CT scan slice, 512x512
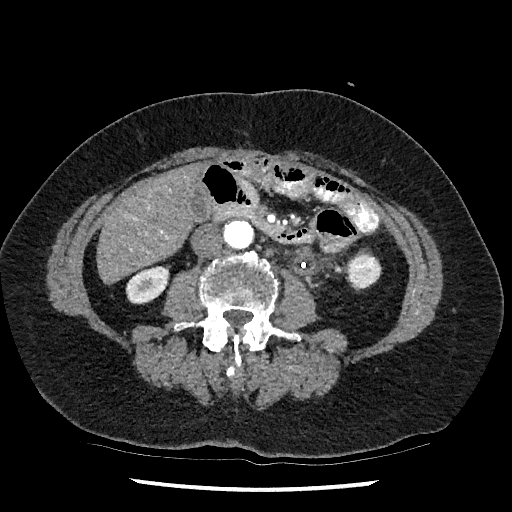
Segmented structures:
* kidney: [348,255,380,287], [126,267,168,302]
* liver: [98,162,202,282]